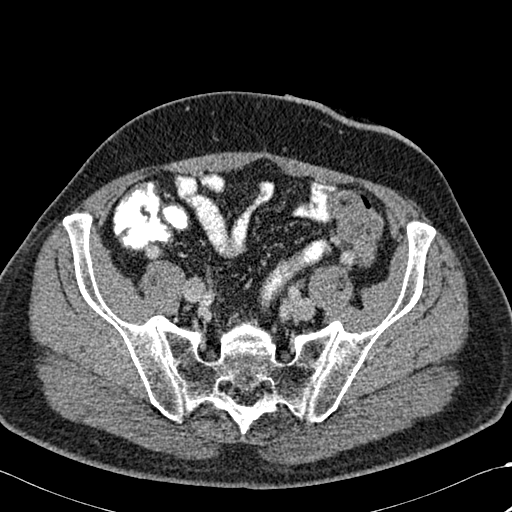
CT image
bone:
  - [63, 213, 435, 433]